Slice 24/41; Field of view 408 mm wide, 5.00 mm slice spacing; Abdomen; CT scan slice 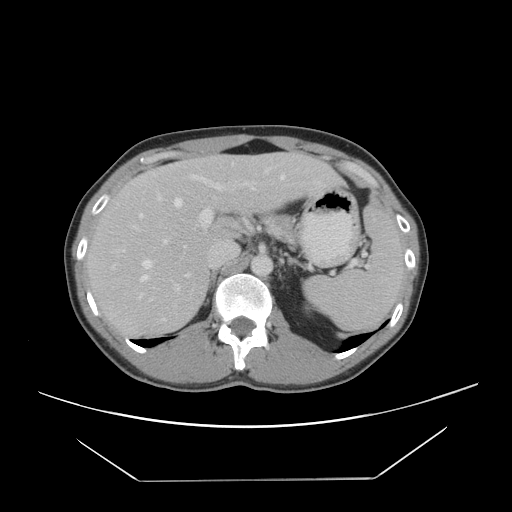 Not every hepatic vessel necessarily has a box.
The principal 15 hepatic vessel regions (of 17) appear at (x1=115, y1=249, x2=125, y2=251), (x1=243, y1=181, x2=255, y2=189), (x1=265, y1=167, x2=270, y2=173), (x1=140, y1=275, x2=147, y2=281), (x1=162, y1=319, x2=165, y2=320), (x1=190, y1=174, x2=221, y2=190), (x1=174, y1=197, x2=182, y2=206), (x1=142, y1=260, x2=151, y2=268), (x1=185, y1=274, x2=189, y2=276), (x1=281, y1=174, x2=284, y2=179), (x1=130, y1=225, x2=138, y2=229), (x1=157, y1=192, x2=161, y2=200), (x1=139, y1=214, x2=143, y2=218), (x1=199, y1=208, x2=209, y2=226), (x1=174, y1=284, x2=179, y2=290).